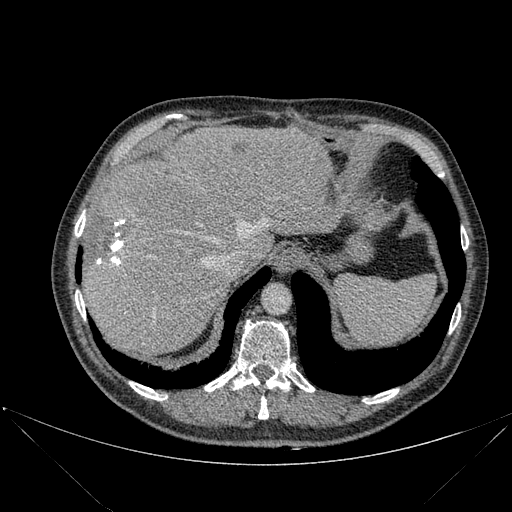

512x512 px. CT image.
* bone: (129, 381, 166, 400), (204, 320, 314, 392), (75, 292, 85, 319), (363, 389, 398, 404), (449, 309, 460, 333), (75, 211, 85, 236), (461, 227, 468, 249), (258, 396, 268, 418)
* lung: (291, 157, 465, 394), (75, 248, 81, 282), (90, 267, 270, 388)
* liver: (244, 239, 258, 272), (82, 126, 340, 355), (253, 230, 273, 255)
* focal liver lesion: (233, 144, 244, 153)